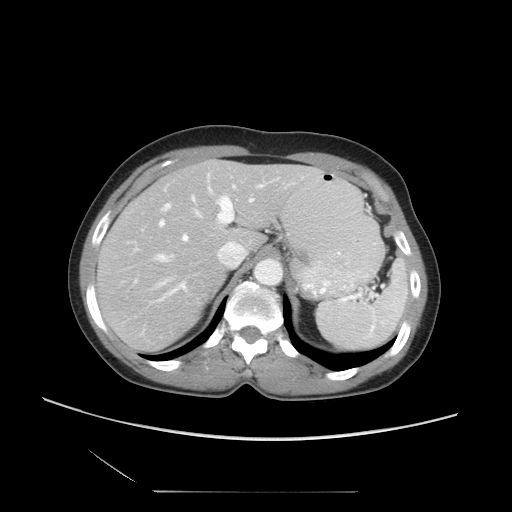 Liver; CT slice

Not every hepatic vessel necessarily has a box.
{"partial": true, "hepatic_vessel": {"n_total": 19, "boxes": ["rect(155, 254, 172, 260)", "rect(256, 181, 268, 187)", "rect(162, 203, 170, 210)", "rect(207, 174, 209, 182)", "rect(182, 234, 187, 240)", "rect(157, 282, 185, 301)", "rect(284, 182, 293, 186)", "rect(228, 241, 237, 245)", "rect(191, 196, 194, 200)", "rect(194, 210, 200, 215)", "rect(218, 248, 221, 253)", "rect(159, 220, 163, 225)", "rect(270, 177, 278, 181)", "rect(208, 185, 211, 193)", "rect(216, 195, 233, 224)"]}}